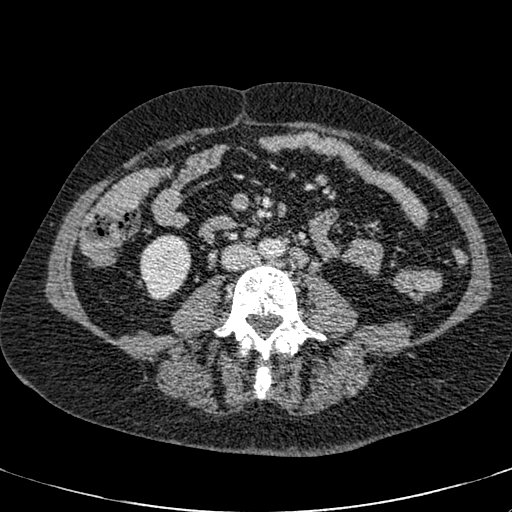 Abdomen | CT scan slice
The kidney is located at x1=141 y1=235 x2=190 y2=299.